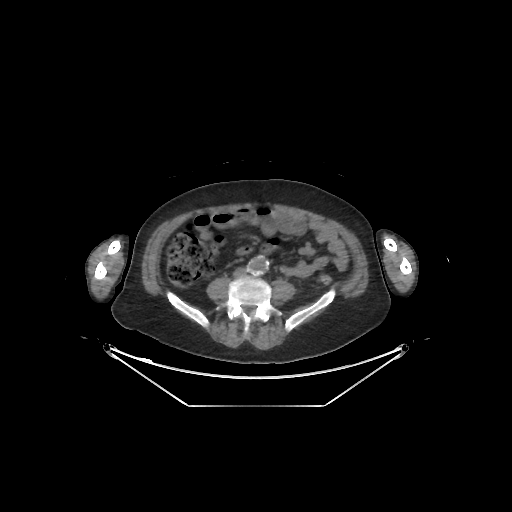

CT scan slice; 512x512

Bone: bounding box box(285, 290, 334, 330); box(384, 237, 396, 251); box(400, 257, 411, 275); box(94, 240, 120, 279); box(167, 292, 208, 326); box(226, 270, 273, 334).